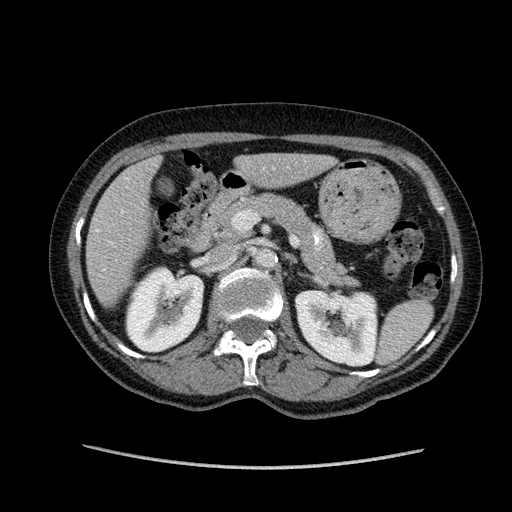
CT | Abdomen | 512x512
Segmented structures:
* kidney: 296:291:375:365, 127:269:203:351
* liver: 240:152:328:186, 86:160:156:300